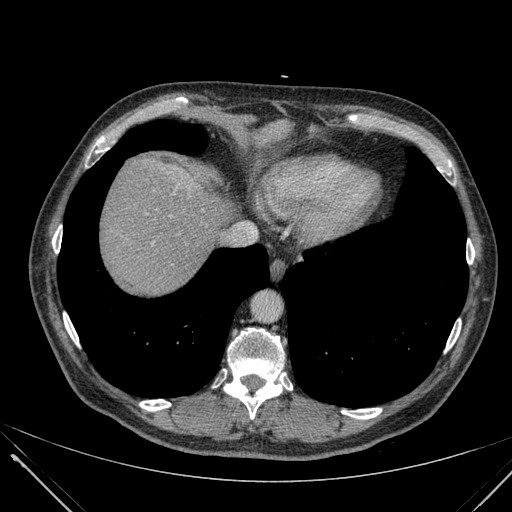
CT | 512x512 px

Annotated regions:
- liver: x1=101, y1=155, x2=234, y2=295; x1=248, y1=120, x2=292, y2=146